CT image, Image size 512x512, Slice 358 of 536
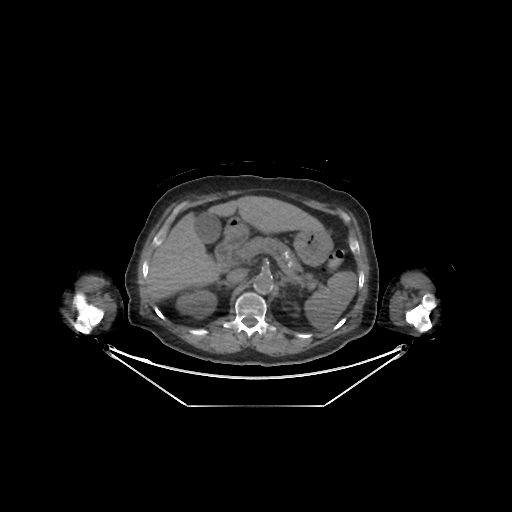
2 liver regions are located at x1=146 y1=214 x2=218 y2=297, x1=209 y1=197 x2=322 y2=233. 7 bone regions are located at x1=406 y1=294 x2=434 y2=331, x1=73 y1=294 x2=103 y2=333, x1=232 y1=293 x2=266 y2=336, x1=334 y1=319 x2=345 y2=328, x1=359 y1=273 x2=363 y2=286, x1=191 y1=330 x2=206 y2=334, x1=143 y1=262 x2=147 y2=277. The kidney is at x1=176 y1=288 x2=216 y2=318.